512x512, CT scan slice, Slice index 127
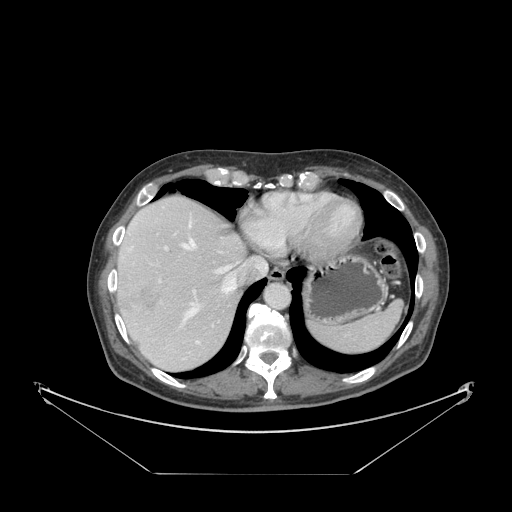 Segmented structures:
- spleen: (307, 301, 402, 354)